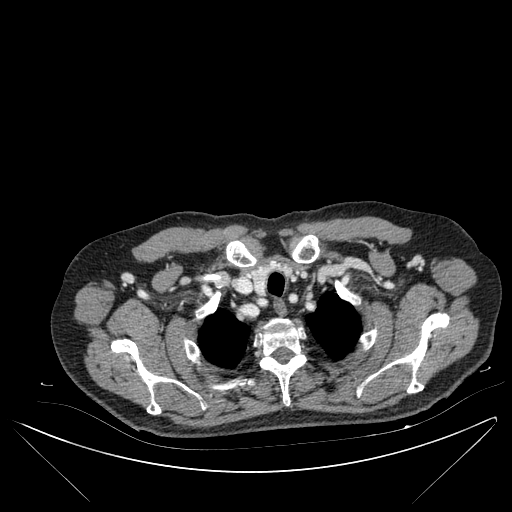
Chest | CT image

<segmentation>
  <bone>(360,329,376,348), (254,318,306,405), (111,339,192,414), (204,274,221,282), (197,288,220,318), (184,339,199,361), (292,235,319,263), (335,280,356,304), (226,241,256,267), (368,313,449,393), (212,381,244,389)</bone>
  <lung>(306,292,360,359), (268,279,283,295), (199,309,249,368)</lung>
</segmentation>